Slice index 45, Brain, 240x240 px, Field of view 240 mm wide, 1.00 mm slice spacing
FLAIR MR image.
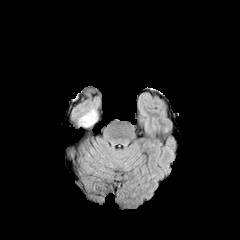
T1-weighted MR image.
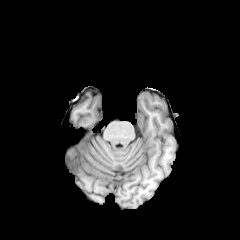
Post-contrast T1-weighted MR image.
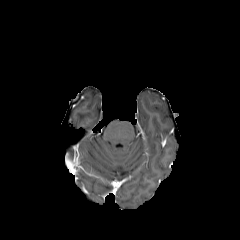
T2-weighted magnetic resonance.
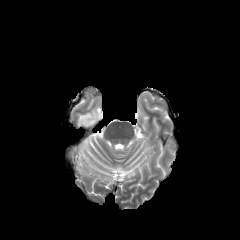
{
  "edema": [
    "region(78, 105, 97, 126)"
  ]
}